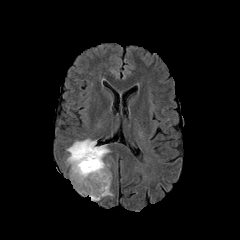
FLAIR magnetic resonance.
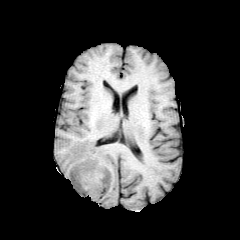
T1-weighted MR image.
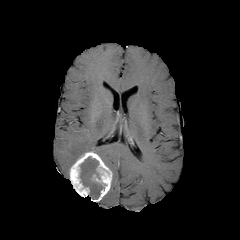
Post-contrast T1-weighted MR image.
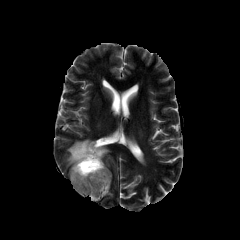
T2-weighted MR.
Head.
Enhancing tumor at (left=69, top=150, right=111, bottom=201).
Edema at (left=66, top=138, right=110, bottom=166).
Non-enhancing tumor core at (left=80, top=157, right=101, bottom=197).